FLAIR MR image.
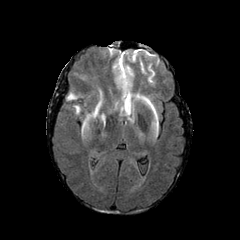
T1-weighted MR image.
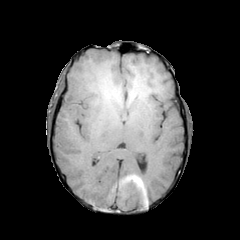
Post-contrast T1-weighted MR image.
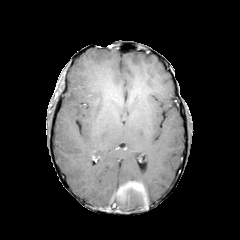
T2-weighted magnetic resonance.
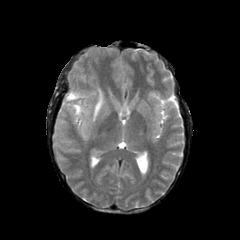
Brain. Image size 240x240.
3 edema regions appear at {"x1": 71, "y1": 104, "x2": 82, "y2": 115}, {"x1": 66, "y1": 91, "x2": 82, "y2": 101}, {"x1": 92, "y1": 90, "x2": 102, "y2": 118}.